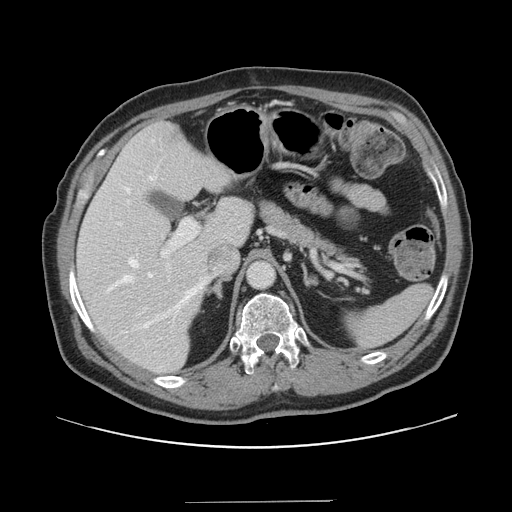
512x512; CT image

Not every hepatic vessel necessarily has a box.
hepatic vessel: [161, 219, 197, 257], [124, 187, 129, 192], [149, 176, 155, 180], [129, 258, 138, 267], [133, 277, 208, 329], [108, 286, 113, 290], [166, 263, 169, 268], [114, 275, 132, 285], [148, 273, 152, 276], [123, 331, 126, 332]